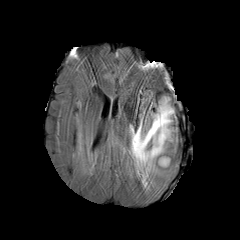
FLAIR MR image.
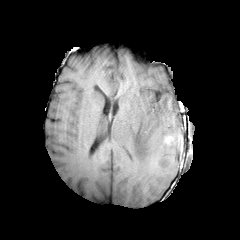
T1-weighted magnetic resonance.
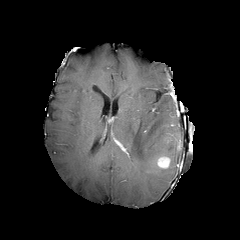
Post-contrast T1-weighted MRI.
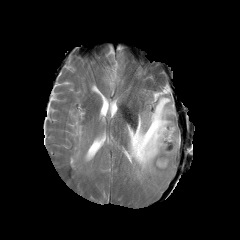
T2-weighted magnetic resonance.
Head
The enhancing tumor lies within [x1=158, y1=157, x2=169, y2=167]. The edema appears at [x1=126, y1=96, x2=177, y2=186].